Slice 313/547; CT image; Abdomen 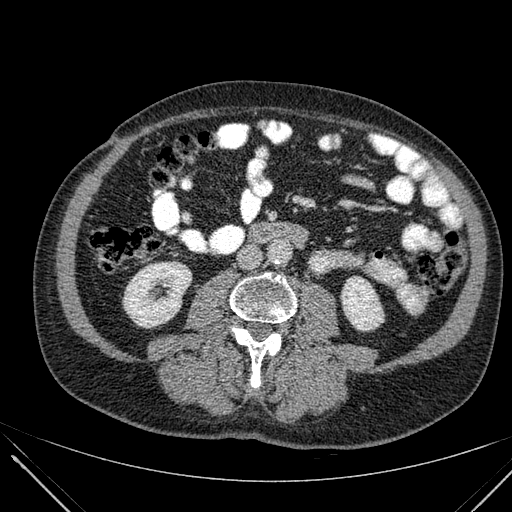

Annotated regions:
* kidney: (left=342, top=277, right=383, bottom=330), (left=124, top=262, right=191, bottom=327)